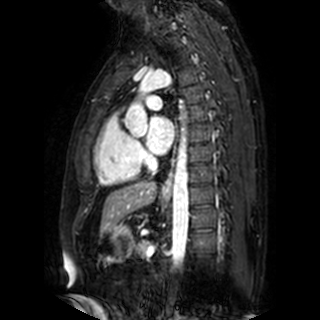 MR. Left atrium = x1=145, y1=117, x2=173, y2=153.